CT scan slice 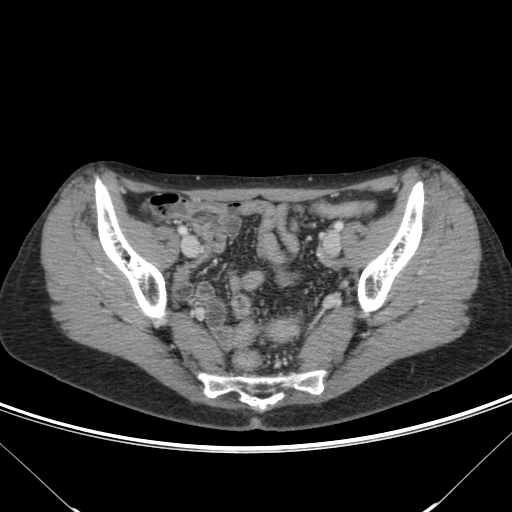 Colon tumor: [x1=269, y1=321, x2=298, y2=340], [x1=234, y1=321, x2=255, y2=345].